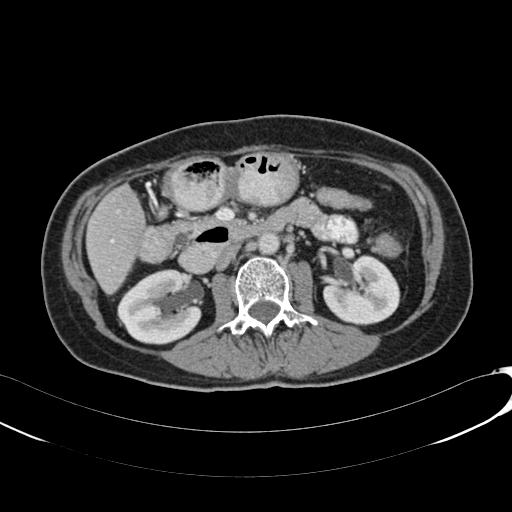

CT image | Liver

- kidney: (left=324, top=257, right=398, bottom=323), (left=118, top=270, right=200, bottom=343)
- liver: (left=87, top=184, right=145, bottom=293)